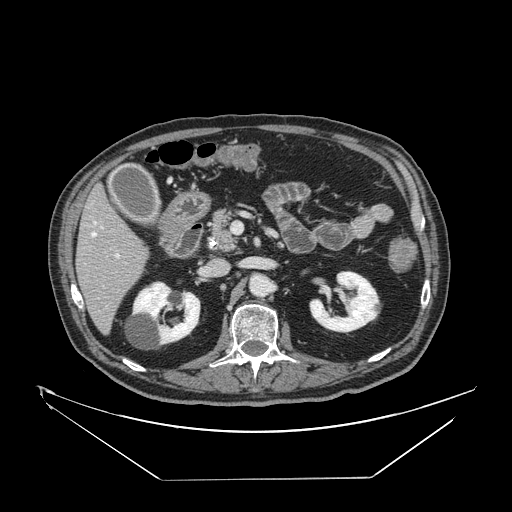 CT | 512x512 px

Pancreas at box=[203, 206, 240, 253].